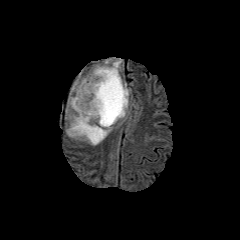
FLAIR MRI.
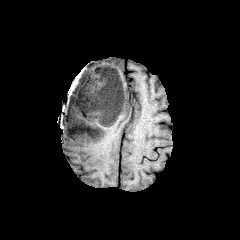
T1-weighted MR image.
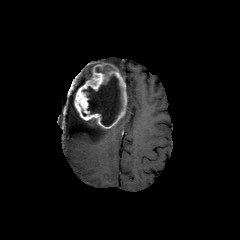
Same slice, post-contrast T1-weighted magnetic resonance.
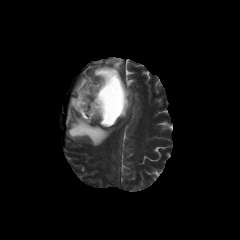
Same slice, T2-weighted magnetic resonance.
Head.
{
  "enhancing_tumor": [
    "<bbox>74, 62, 127, 128</bbox>"
  ],
  "non-enhancing_tumor_core": [
    "<bbox>83, 76, 121, 126</bbox>"
  ],
  "edema": [
    "<bbox>120, 82, 133, 119</bbox>",
    "<bbox>103, 57, 122, 72</bbox>",
    "<bbox>65, 68, 113, 146</bbox>"
  ]
}